CT image | Abdomen | Slice index 42 | Field of view 400x400 mm

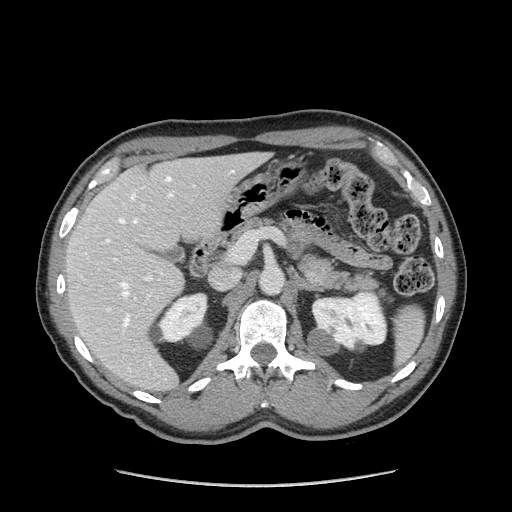
The pancreas is located at <bbox>229, 218, 378, 293</bbox>. The pancreatic tumor is bounded by <bbox>307, 271, 319, 283</bbox>.